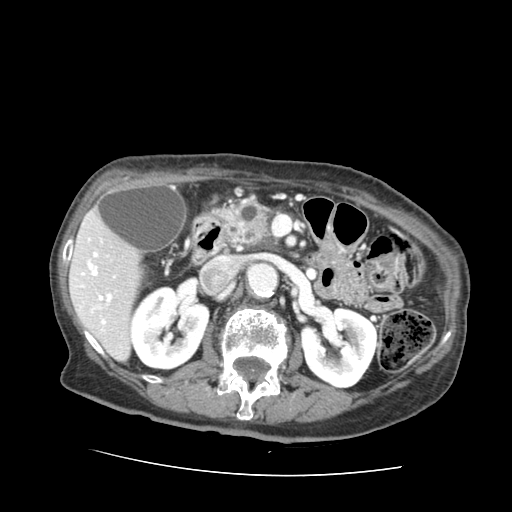

Image size 512x512; CT slice
Pancreatic tumor: x1=235, y1=219, x2=268, y2=240.
Pancreas: x1=214, y1=195, x2=278, y2=252.